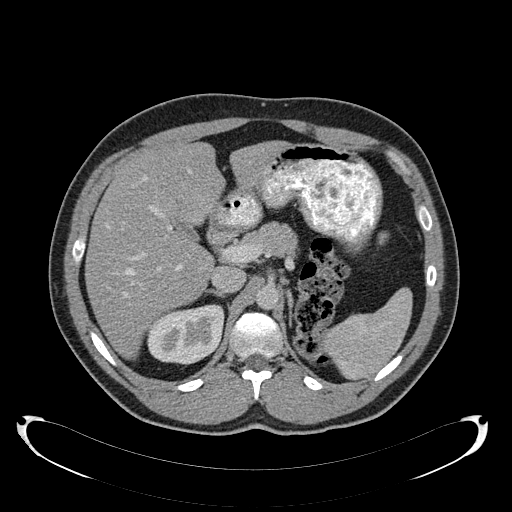 CT image. Liver — {"x1": 86, "y1": 143, "x2": 223, "y2": 357}, {"x1": 232, "y1": 141, "x2": 286, "y2": 188}.
Kidney — {"x1": 148, "y1": 305, "x2": 223, "y2": 363}.